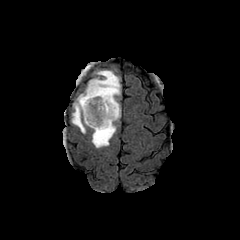
FLAIR MR image.
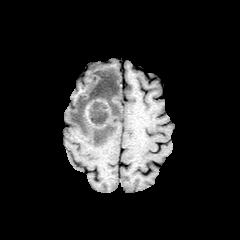
T1-weighted MR.
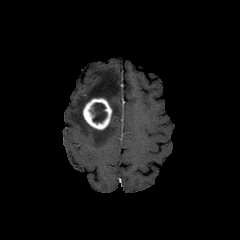
Post-contrast T1-weighted magnetic resonance of the same slice.
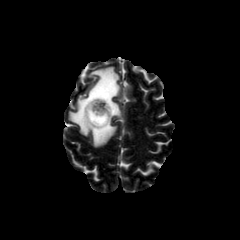
T2-weighted MR.
Annotated regions:
* enhancing tumor: 82:98:112:130
* edema: 69:67:121:148
* non-enhancing tumor core: 93:103:106:122